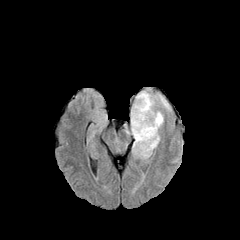
FLAIR MR image.
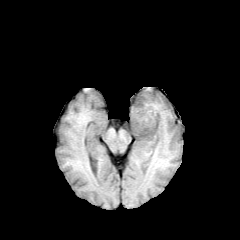
T1-weighted magnetic resonance.
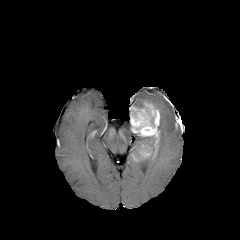
Same slice, post-contrast T1-weighted MR image.
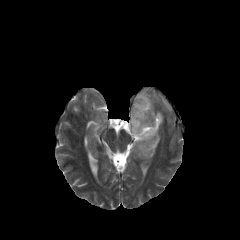
T2-weighted MR image of the same slice.
Head | Image size 240x240
2 non-enhancing tumor core regions appear at 136,142,154,155; 133,100,152,108. 3 edema regions are located at 133,87,172,113; 159,110,164,130; 124,124,160,161. 2 enhancing tumor regions are bounded by 140,149,151,157; 130,103,159,136.